Abdomen, CT scan slice 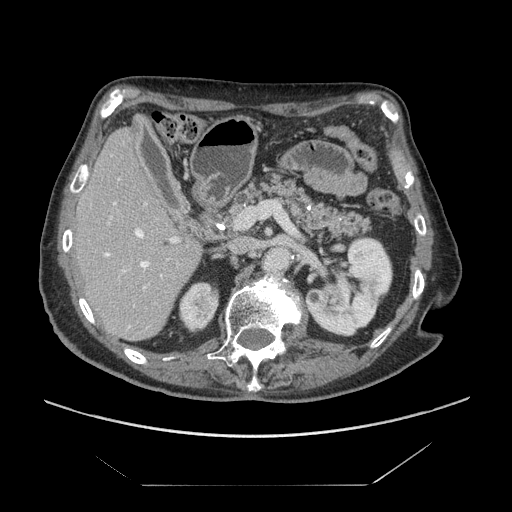 pancreas:
  - x1=211, y1=172, x2=376, y2=244